Head. 240x240 px. Slice 107 of 155.
FLAIR MR image.
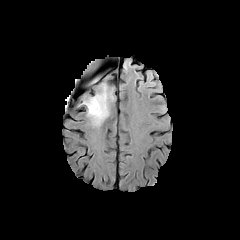
T1-weighted MR image.
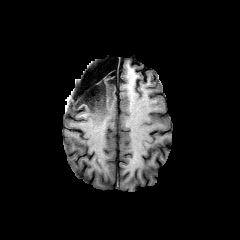
Post-contrast T1-weighted MR.
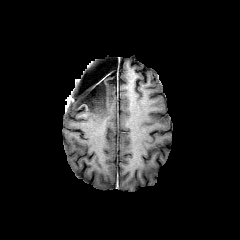
T2-weighted MR image.
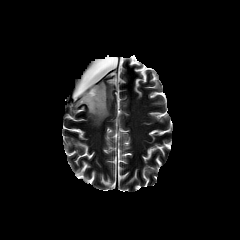
Segmented structures:
• non-enhancing tumor core: [x1=82, y1=78, x2=105, y2=105]
• edema: [x1=82, y1=83, x2=113, y2=126]